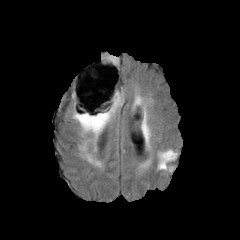
FLAIR magnetic resonance.
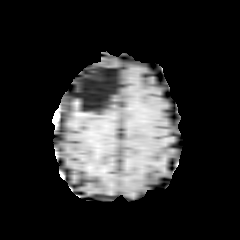
Same slice, T1-weighted MR image.
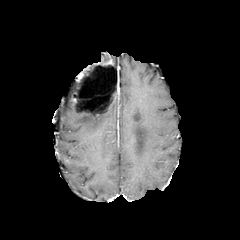
Post-contrast T1-weighted MRI.
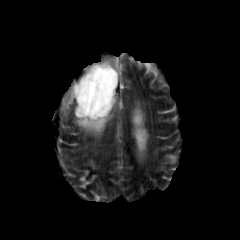
T2-weighted MR.
Head.
4 edema regions appear at l=118, t=86, r=123, b=107; l=158, t=150, r=173, b=169; l=72, t=104, r=121, b=143; l=133, t=96, r=149, b=143. The non-enhancing tumor core is bounded by l=76, t=86, r=121, b=117.